Slice index 30, Magnetic resonance
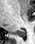 Posterior hippocampus = x1=10 y1=29 x2=25 y2=37.